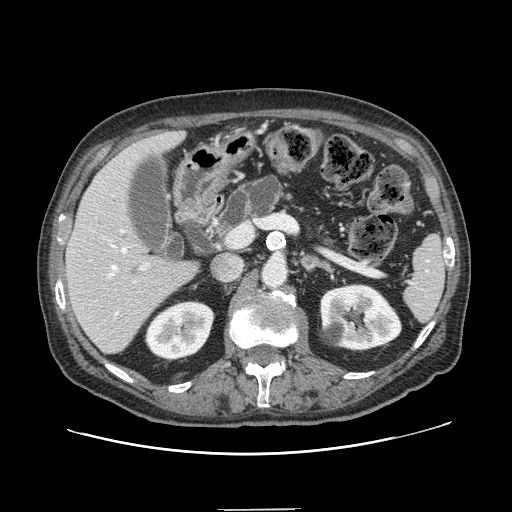

CT slice
pancreas:
  - <bbox>213, 174, 289, 231</bbox>